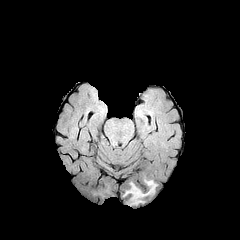
FLAIR MRI.
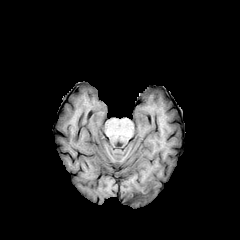
T1-weighted MRI.
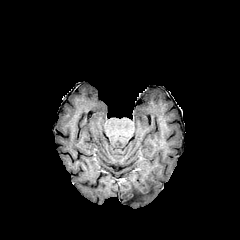
Post-contrast T1-weighted magnetic resonance.
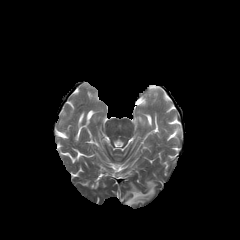
T2-weighted magnetic resonance.
Brain
edema:
  - box=[123, 181, 156, 205]